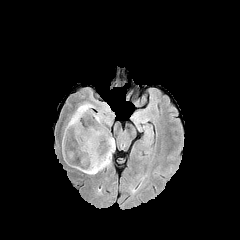
FLAIR magnetic resonance.
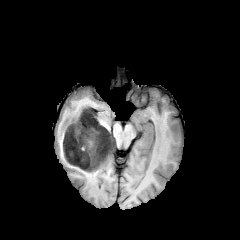
T1-weighted MR image.
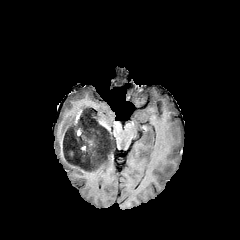
Post-contrast T1-weighted MR.
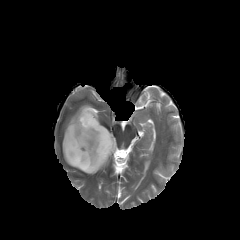
T2-weighted magnetic resonance.
Brain.
<segmentation>
  <edema>box=[68, 150, 113, 174]; box=[64, 103, 95, 135]; box=[94, 111, 106, 127]</edema>
  <non-enhancing_tumor_core>box=[63, 107, 115, 170]</non-enhancing_tumor_core>
</segmentation>